CT, Slice index 439, Thorax
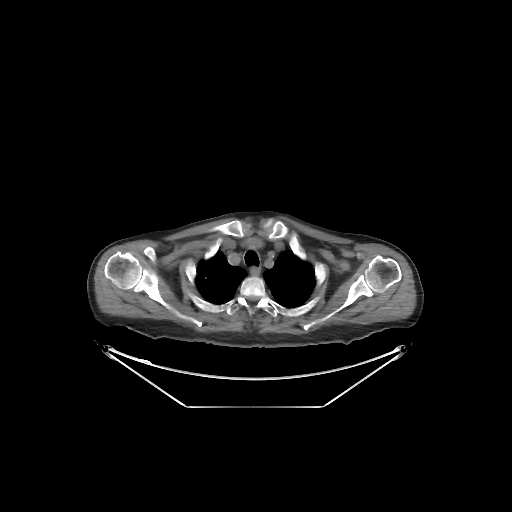
Lung = (245, 250, 259, 266), (263, 249, 315, 308), (195, 250, 247, 304).
Bone = (207, 238, 221, 257), (187, 270, 195, 281), (304, 297, 318, 308), (340, 256, 401, 308), (265, 219, 298, 254), (237, 277, 275, 316), (104, 252, 167, 305), (144, 247, 155, 261), (210, 221, 243, 236).